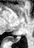
MRI slice | Medial temporal lobe
Posterior hippocampus at rect(12, 36, 20, 42).